Brain
FLAIR MRI.
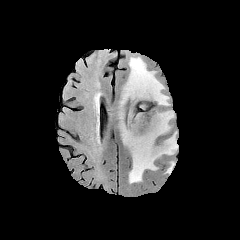
T1-weighted magnetic resonance.
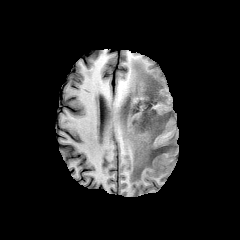
Post-contrast T1-weighted MR image.
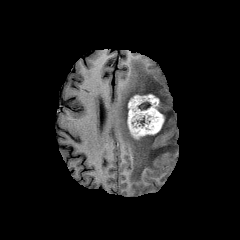
T2-weighted MR image.
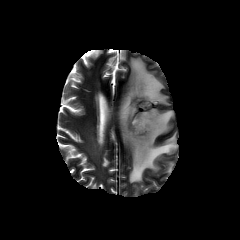
Edema: 164 161 173 173, 120 57 177 183.
Non-enhancing tumor core: 158 144 171 151, 146 149 158 163, 134 98 157 125, 158 112 167 132, 130 84 159 100.
Enhancing tumor: 128 94 164 137.